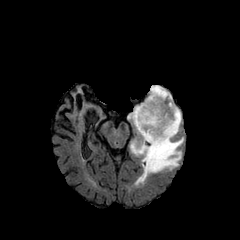
FLAIR MR image.
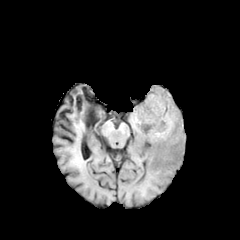
Same slice, T1-weighted MRI.
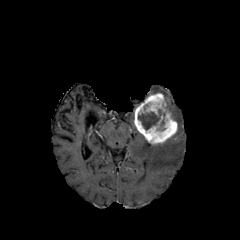
Post-contrast T1-weighted MR of the same slice.
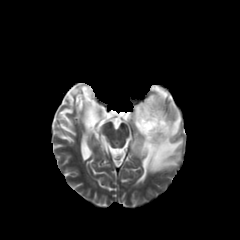
T2-weighted MR.
Brain | 240x240 px
Annotated regions:
* non-enhancing tumor core: (left=138, top=112, right=159, bottom=129)
* edema: (left=130, top=85, right=184, bottom=185), (left=127, top=112, right=133, bottom=123)
* enhancing tumor: (left=134, top=92, right=177, bottom=144)